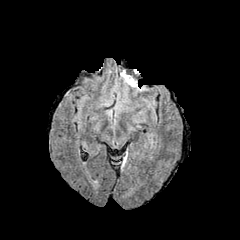
FLAIR magnetic resonance.
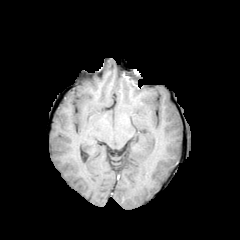
T1-weighted MR of the same slice.
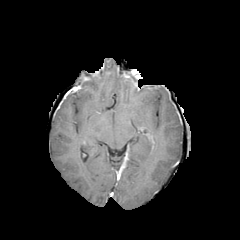
Post-contrast T1-weighted magnetic resonance of the same slice.
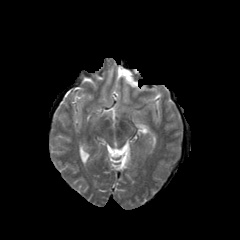
T2-weighted MR.
The enhancing tumor lies within 124, 72, 135, 85. The edema appears at 120, 72, 138, 90.